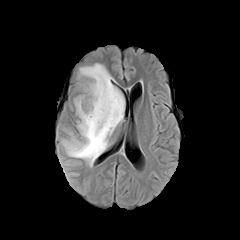
FLAIR MR.
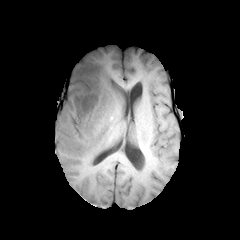
T1-weighted MRI.
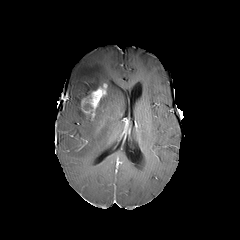
Post-contrast T1-weighted MR.
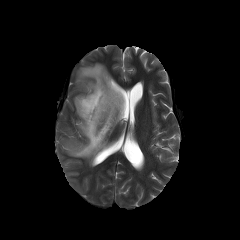
Same slice, T2-weighted magnetic resonance.
enhancing tumor: bbox=[81, 83, 106, 116] | edema: bbox=[62, 63, 124, 166] | non-enhancing tumor core: bbox=[94, 88, 107, 115]; bbox=[91, 67, 99, 75]; bbox=[78, 82, 105, 109]